Slice 85 of 155, 240x240 px, Brain
FLAIR MRI.
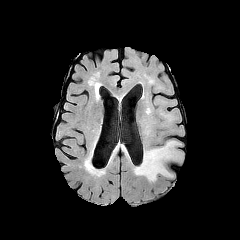
T1-weighted MR image.
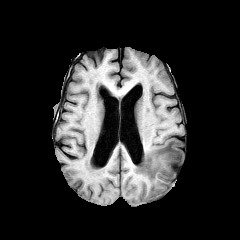
Post-contrast T1-weighted MR image.
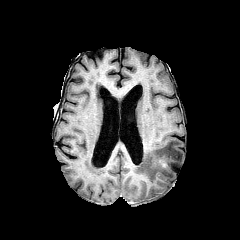
T2-weighted MR.
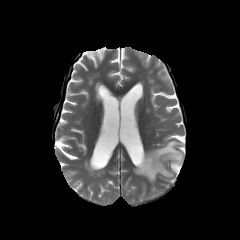
<segmentation>
  <edema>region(133, 141, 181, 181)</edema>
  <enhancing_tumor>region(157, 159, 167, 167)</enhancing_tumor>
</segmentation>